FLAIR magnetic resonance.
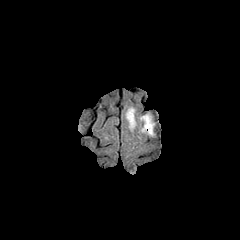
T1-weighted MR.
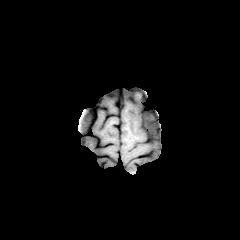
Post-contrast T1-weighted magnetic resonance.
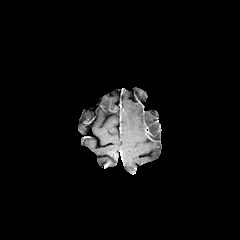
T2-weighted MR.
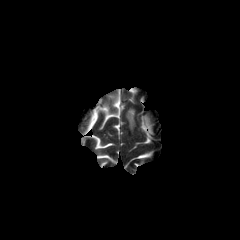
240x240 px, Head
<segmentation>
  <edema>142,115,152,133; 127,109,134,127</edema>
</segmentation>